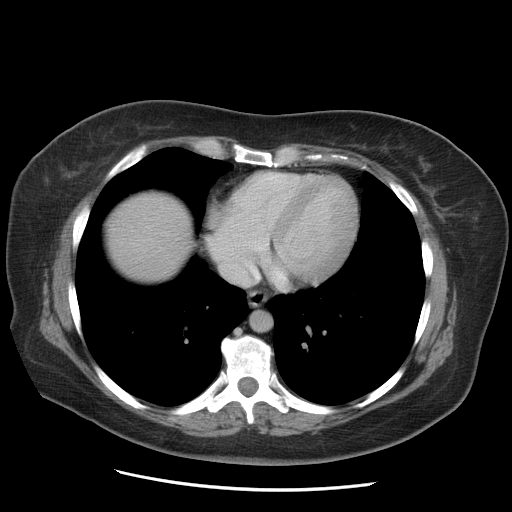

CT; Liver
<segmentation>
  <liver>(left=108, top=194, right=191, bottom=277)</liver>
</segmentation>